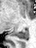

MR, Hippocampus
Posterior hippocampus: bounding box 12, 29, 27, 39.